Computed tomography. Slice 28/52.

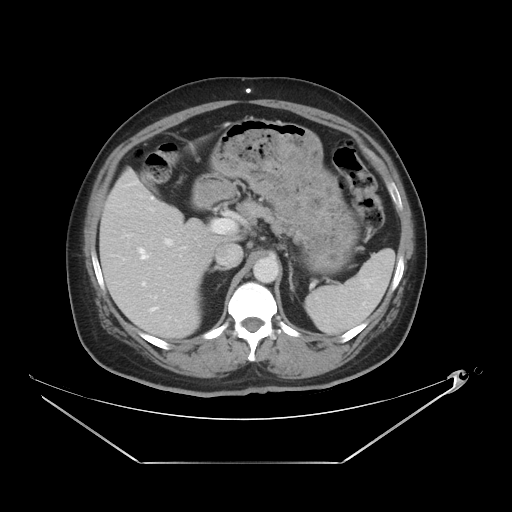

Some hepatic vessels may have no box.
Segmented structures:
- hepatic vessel: left=167, top=241, right=169, bottom=242